Pelvis, CT image 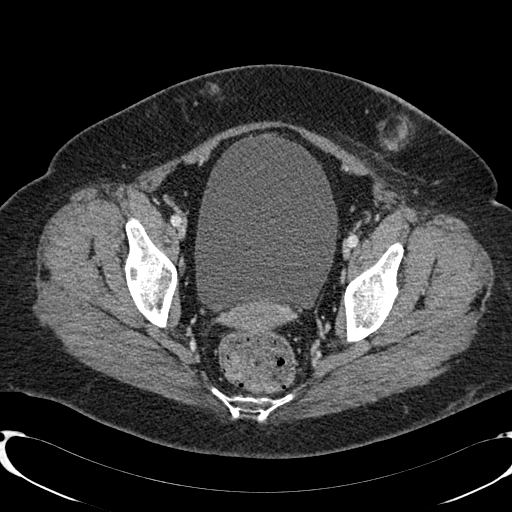 Urinary bladder — (left=195, top=134, right=336, bottom=307).